512x512 | CT image | Slice index 20

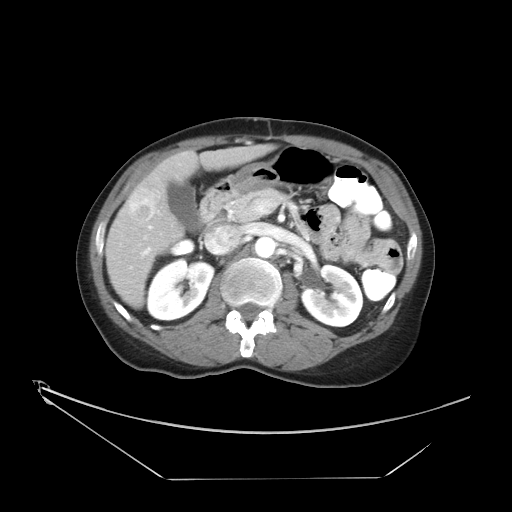
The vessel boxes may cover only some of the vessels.
3 hepatic vessel regions are located at 173, 241, 184, 251; 141, 247, 150, 254; 149, 226, 151, 228. The liver tumor is located at 128, 185, 161, 222.